CT slice. Abdomen. Slice 414/733. Field of view 388x388 mm.

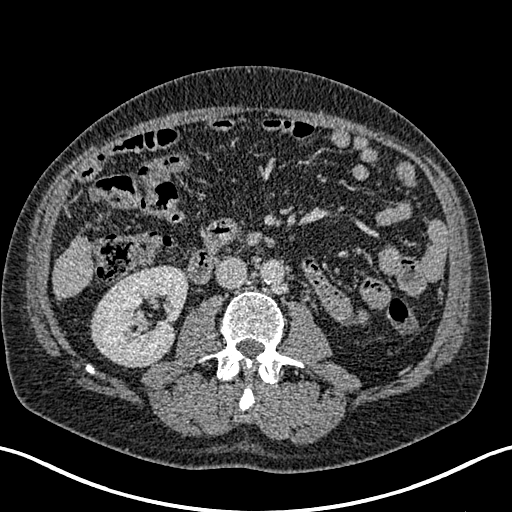 The kidney appears at l=92, t=267, r=187, b=366. The liver lies within l=53, t=236, r=92, b=299.